Computed tomography 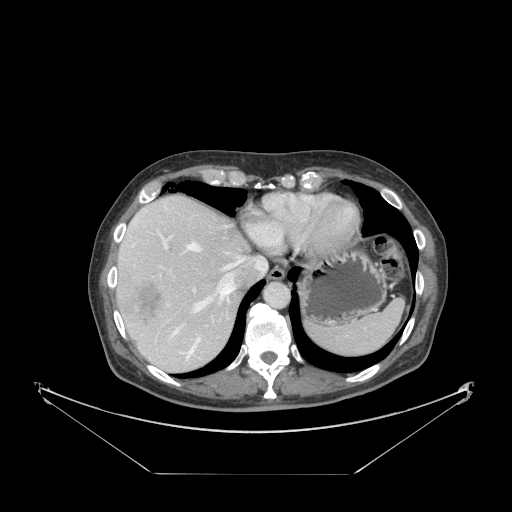
<segmentation>
  <spleen>x1=304, y1=299, x2=403, y2=356</spleen>
</segmentation>